CT image. Slice 122/151.

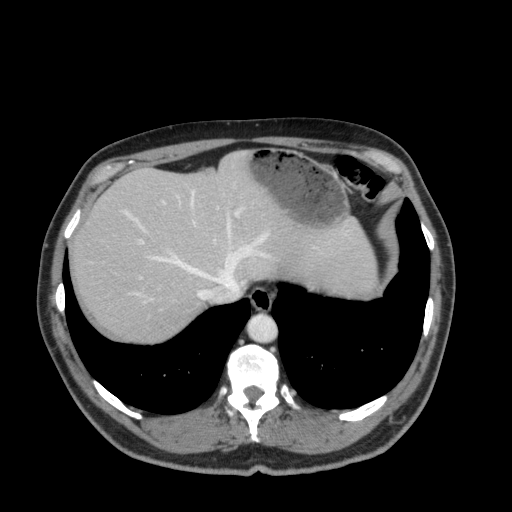 Liver = (74,152,377,341).